Computed tomography | Abdomen 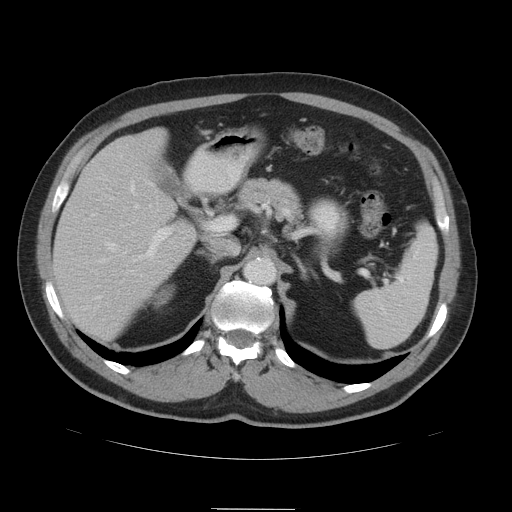 Pancreas: bounding box [234,177,304,227].